FLAIR MR.
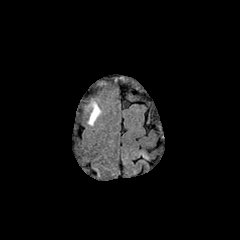
T1-weighted MR image.
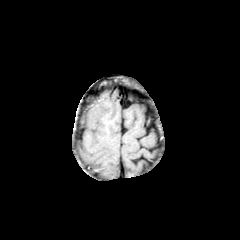
Post-contrast T1-weighted MR.
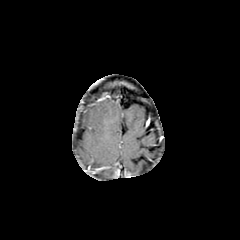
T2-weighted magnetic resonance.
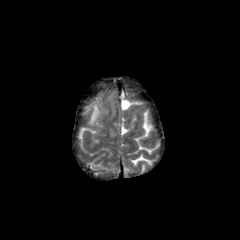
Image size 240x240
The edema is at bbox(89, 103, 100, 124).